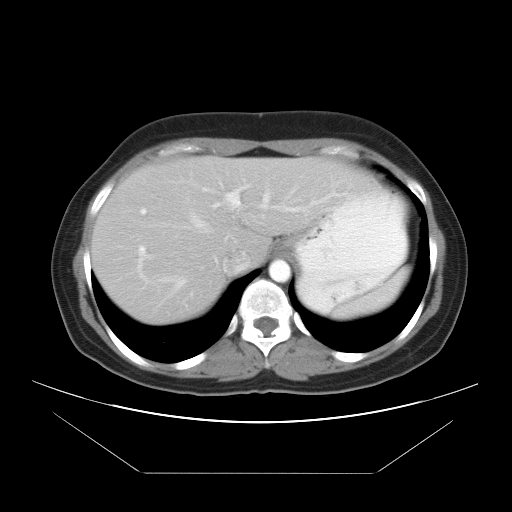

CT image. Abdomen. Image size 512x512. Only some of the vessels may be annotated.
8 hepatic vessel regions appear at [158,276,186,292], [138,245,146,270], [140,272,144,278], [227,192,239,205], [140,208,146,213], [194,217,202,226], [261,192,269,208], [273,206,304,211].